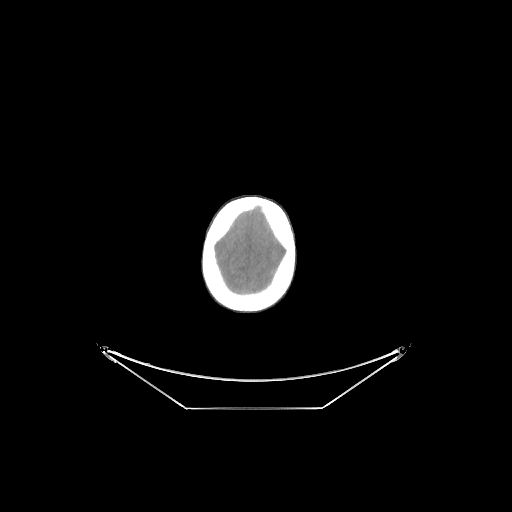 CT scan slice
brain:
  - <bbox>214, 206, 285, 294</bbox>
bone:
  - <bbox>202, 197, 294, 310</bbox>